Liver, Field of view 360x360 mm, Computed tomography 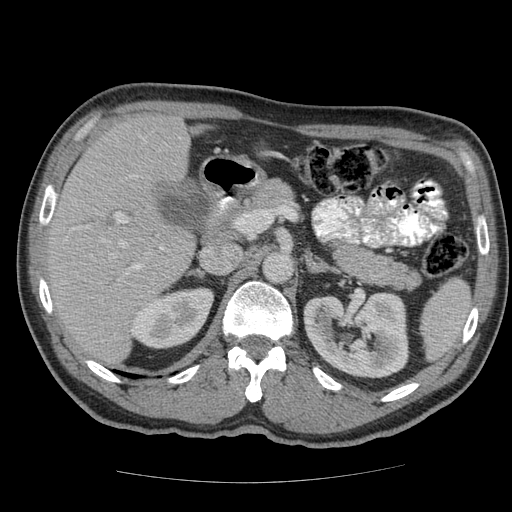 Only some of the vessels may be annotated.
hepatic vessel: 159, 248, 162, 249; 114, 213, 125, 222; 127, 265, 139, 272; 120, 279, 121, 280